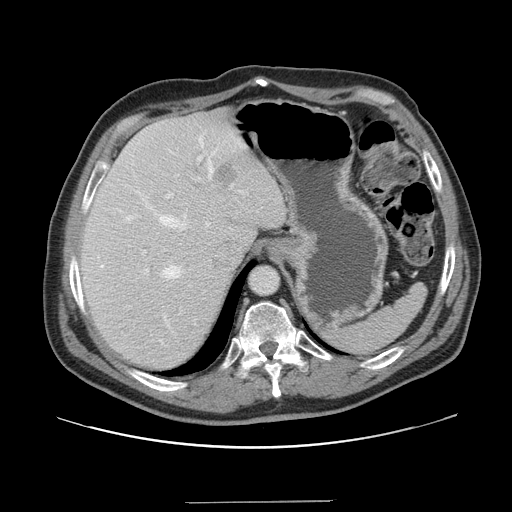 Computed tomography | Abdomen
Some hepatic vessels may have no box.
liver tumor: {"x1": 215, "y1": 159, "x2": 235, "y2": 185} | hepatic vessel: {"x1": 206, "y1": 223, "x2": 208, "y2": 225}, {"x1": 143, "y1": 198, "x2": 151, "y2": 209}, {"x1": 100, "y1": 265, "x2": 103, "y2": 267}, {"x1": 162, "y1": 266, "x2": 180, "y2": 278}, {"x1": 142, "y1": 250, "x2": 145, "y2": 253}, {"x1": 145, "y1": 268, "x2": 147, "y2": 273}, {"x1": 154, "y1": 213, "x2": 185, "y2": 228}, {"x1": 137, "y1": 192, "x2": 140, "y2": 193}, {"x1": 208, "y1": 157, "x2": 213, "y2": 178}, {"x1": 197, "y1": 155, "x2": 201, "y2": 160}, {"x1": 126, "y1": 216, "x2": 133, "y2": 220}, {"x1": 199, "y1": 136, "x2": 202, "y2": 147}, {"x1": 198, "y1": 178, "x2": 199, "y2": 179}, {"x1": 165, "y1": 193, "x2": 172, "y2": 197}